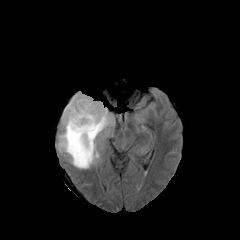
FLAIR magnetic resonance.
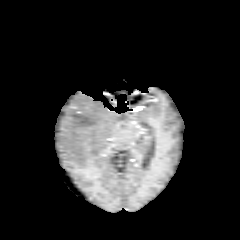
T1-weighted MR image of the same slice.
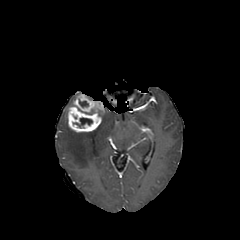
Post-contrast T1-weighted MR of the same slice.
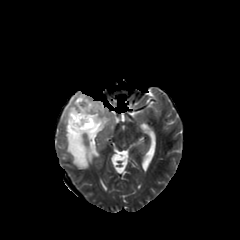
Same slice, T2-weighted magnetic resonance.
Image size 240x240.
Segmented structures:
• non-enhancing tumor core: (73,117,92,127)
• edema: (58,108,114,168)
• enhancing tumor: (64,92,105,132)